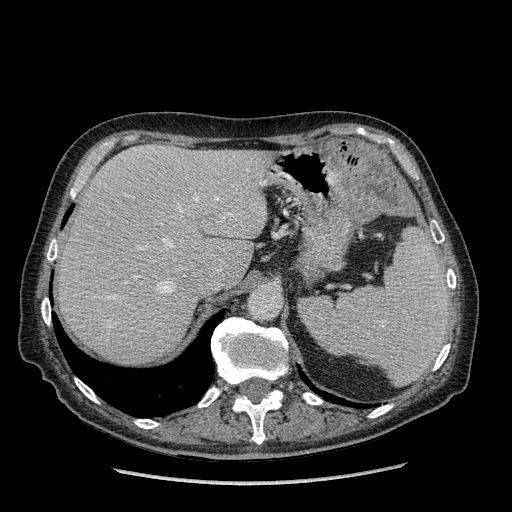
Image size 512x512. Computed tomography. Abdomen. The liver is located at 58:145:271:365.